FLAIR magnetic resonance.
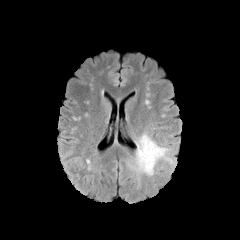
T1-weighted MRI.
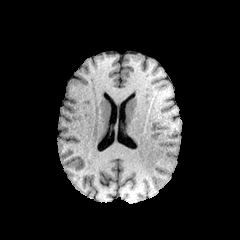
Post-contrast T1-weighted magnetic resonance.
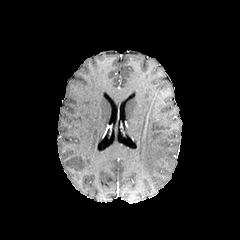
T2-weighted MR image.
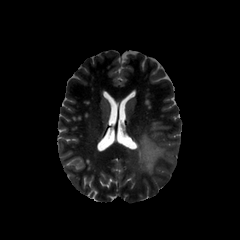
Image size 240x240
edema: [129, 133, 166, 175]